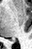 Magnetic resonance
The posterior hippocampus is at bbox(10, 40, 14, 40).